Slice index 266 | CT scan slice
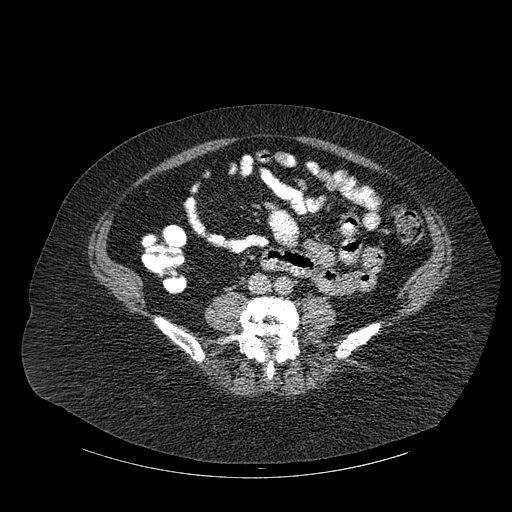
Bone at (336,323,379,357), (155,317,204,361), (232,297,299,378).